Slice 27/34 | Hippocampus | Magnetic resonance 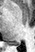

• posterior hippocampus: region(10, 42, 21, 46)